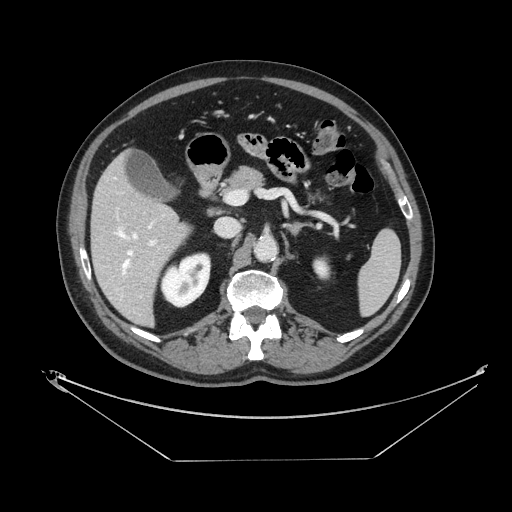 Computed tomography
Annotated regions:
- pancreas: l=228, t=166, r=264, b=191